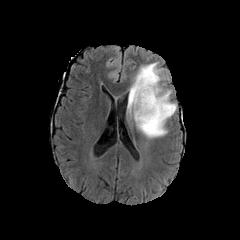
FLAIR MR.
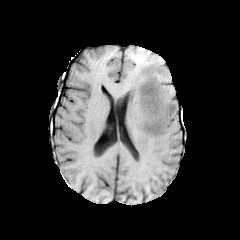
T1-weighted magnetic resonance of the same slice.
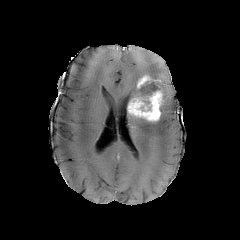
Post-contrast T1-weighted magnetic resonance.
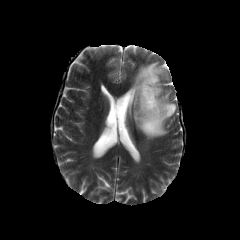
T2-weighted MRI of the same slice.
Head
The non-enhancing tumor core is at box(140, 81, 157, 103). 2 enhancing tumor regions appear at box(137, 75, 156, 88); box(127, 90, 162, 122). The edema lies within box(128, 61, 177, 139).